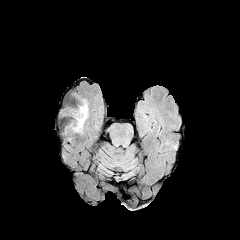
FLAIR MRI.
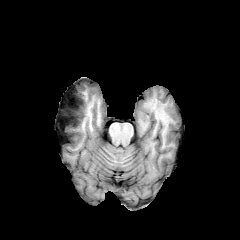
T1-weighted magnetic resonance.
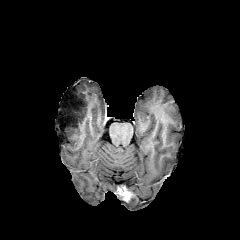
Same slice, post-contrast T1-weighted magnetic resonance.
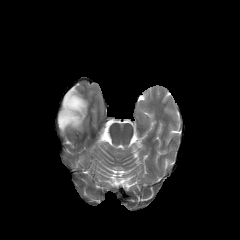
T2-weighted MR of the same slice.
Head. 240x240.
Non-enhancing tumor core: bounding box <box>60,100,86,131</box>.
Edema: bounding box <box>79,99,88,132</box>.